FLAIR MR image.
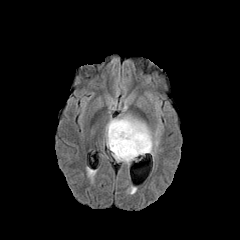
T1-weighted magnetic resonance.
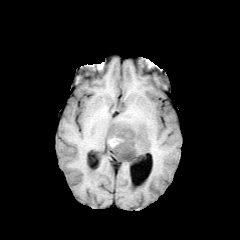
Post-contrast T1-weighted MRI.
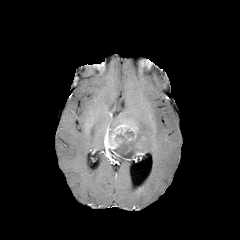
T2-weighted magnetic resonance.
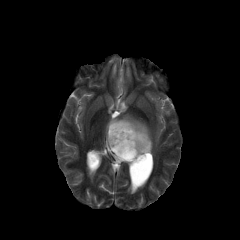
Brain.
non-enhancing_tumor_core:
  - (113,129,147,160)
enhancing_tumor:
  - (104,119,138,155)
edema:
  - (107,97,159,157)
  - (115,157,131,165)